Computed tomography 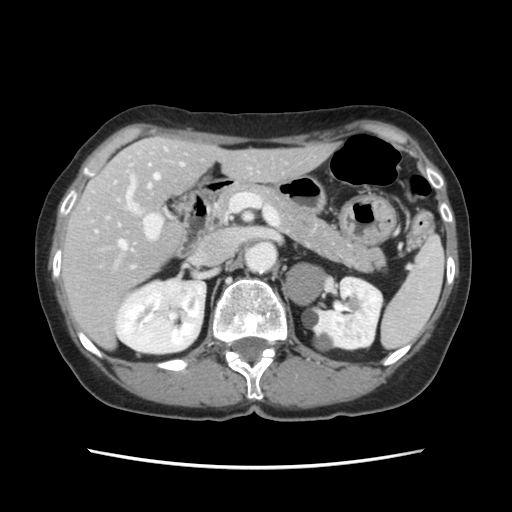 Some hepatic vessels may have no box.
hepatic_vessel:
  - box(180, 163, 183, 165)
  - box(117, 199, 119, 201)
  - box(119, 241, 126, 249)
  - box(154, 174, 158, 179)
  - box(106, 217, 108, 218)
  - box(126, 175, 138, 212)
  - box(148, 185, 150, 187)